FLAIR MRI.
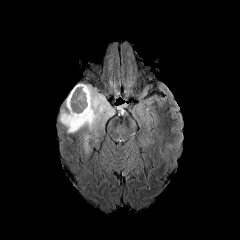
T1-weighted MR image.
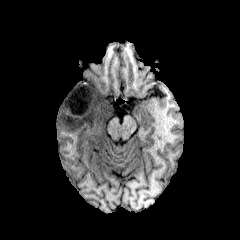
Post-contrast T1-weighted MR image.
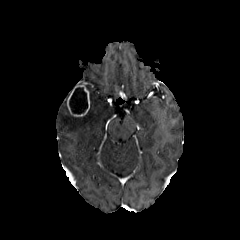
T2-weighted MR.
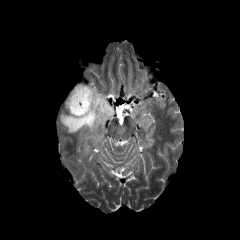
Brain.
Enhancing tumor: (left=67, top=85, right=90, bottom=117).
Non-enhancing tumor core: (left=69, top=87, right=87, bottom=113).
Edema: (left=59, top=85, right=115, bottom=137), (left=83, top=134, right=92, bottom=154).